Slice index 94
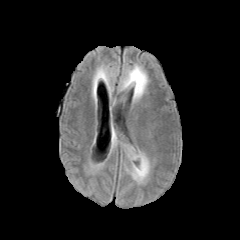
FLAIR MRI.
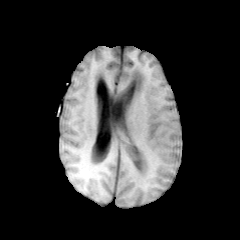
T1-weighted MR image.
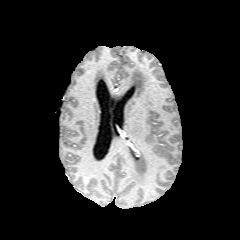
Same slice, post-contrast T1-weighted MR.
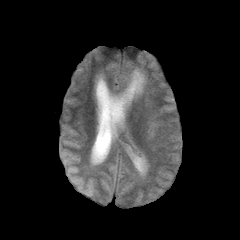
T2-weighted MR image.
2 edema regions appear at <box>111,129,149,181</box>, <box>118,64,148,102</box>. The non-enhancing tumor core appears at <box>128,146,144,174</box>.